Computed tomography | Liver

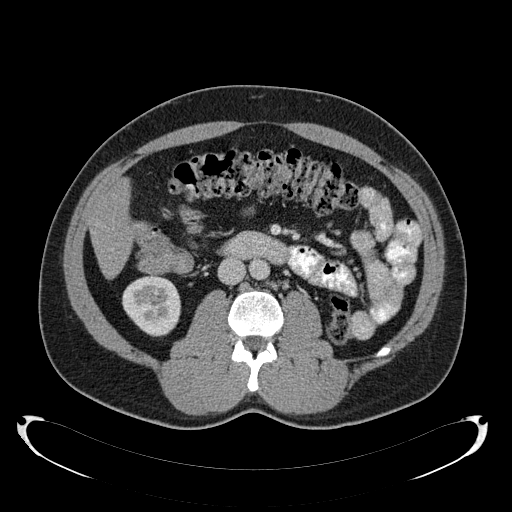 The liver is bounded by left=90, top=181, right=132, bottom=276. The kidney is at left=123, top=276, right=180, bottom=335.